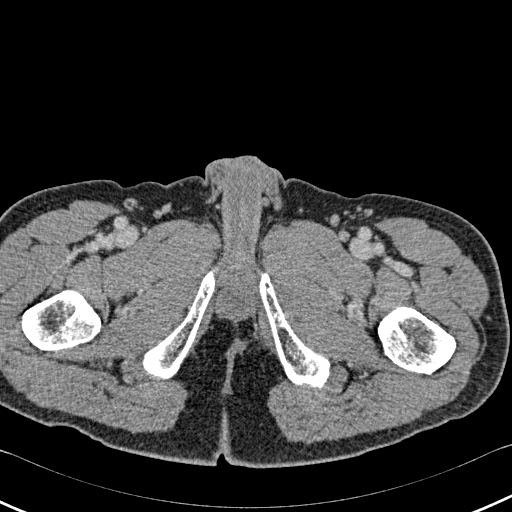 CT slice
<segmentation>
  <bone>(x1=259, y1=273, x2=329, y2=387), (x1=22, y1=290, x2=100, y2=349), (x1=378, y1=307, x2=455, y2=373), (x1=143, y1=270, x2=214, y2=378)</bone>
</segmentation>